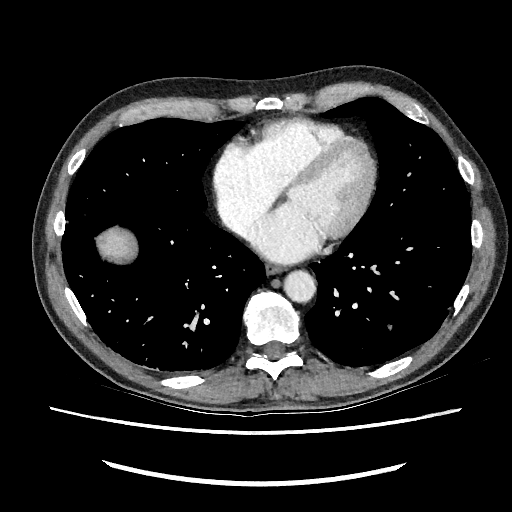 CT | Image size 512x512
Liver: bounding box bbox(99, 230, 129, 257).